Slice 409 of 836. Computed tomography.
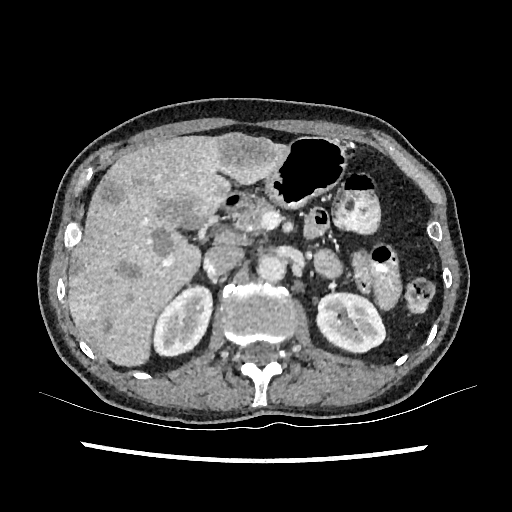 Segmented structures:
- liver: 69,134,288,365
- kidney: 154,287,211,357; 317,293,385,351
- liver lesion: 98,179,124,205; 216,186,223,195; 102,317,112,334; 132,178,144,186; 117,260,141,279; 158,199,204,227; 69,255,84,275; 151,226,174,256; 219,135,273,168